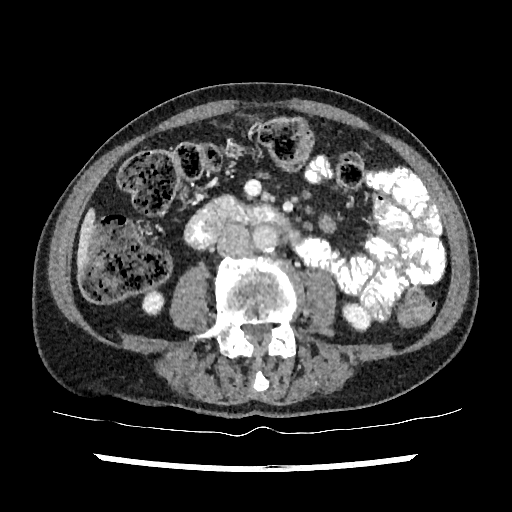

CT slice, Liver, 512x512
Liver: box=[77, 209, 95, 268].
Kidney: box=[144, 293, 161, 311]; box=[345, 306, 369, 330].